FLAIR MRI.
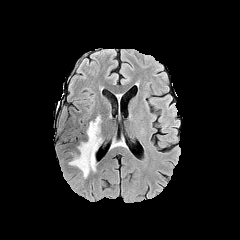
T1-weighted magnetic resonance.
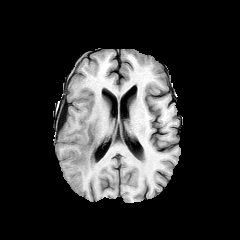
Post-contrast T1-weighted MR image.
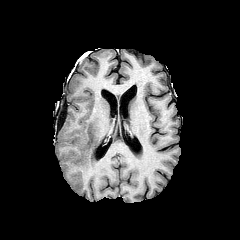
T2-weighted magnetic resonance.
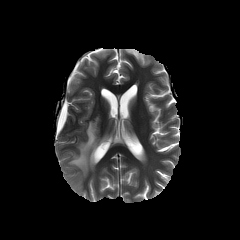
Brain, Image size 240x240
<segmentation>
  <edema>69 116 102 178</edema>
</segmentation>